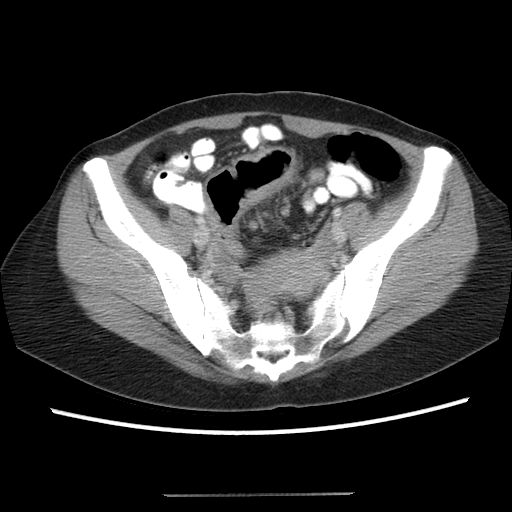
CT image
2 colon tumor regions are located at (left=238, top=152, right=265, bottom=162), (left=234, top=171, right=294, bottom=218).